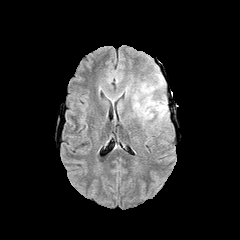
FLAIR MR.
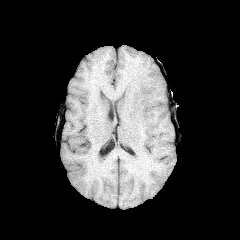
Same slice, T1-weighted MR.
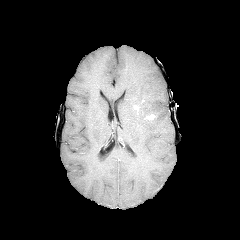
Post-contrast T1-weighted MR of the same slice.
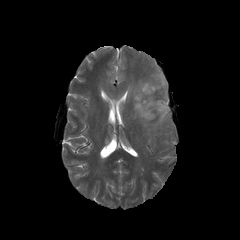
Same slice, T2-weighted MRI.
Brain
The non-enhancing tumor core is bounded by x1=134 y1=96 x2=155 y2=120. 2 edema regions appear at x1=134 y1=109 x2=148 y2=125, x1=125 y1=69 x2=168 y2=125.